FLAIR magnetic resonance.
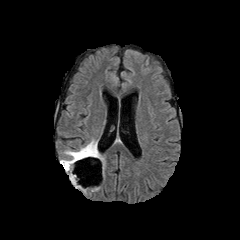
T1-weighted MR image.
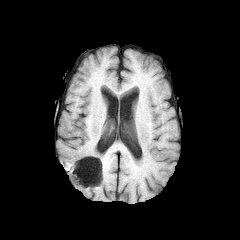
Post-contrast T1-weighted MR image.
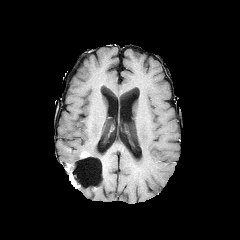
T2-weighted magnetic resonance.
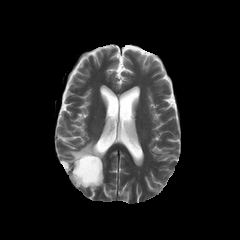
Head
Enhancing tumor — 80, 151, 91, 157.
Non-enhancing tumor core — 78, 144, 98, 160.
Edema — 60, 138, 99, 171.